Head | Slice 118 of 155
FLAIR MR.
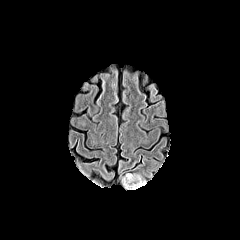
T1-weighted magnetic resonance.
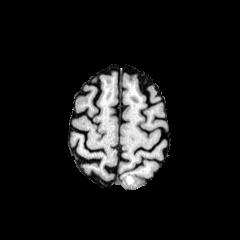
Post-contrast T1-weighted MRI.
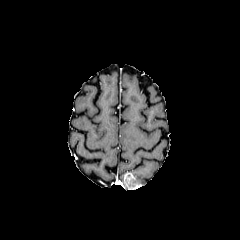
T2-weighted MR image.
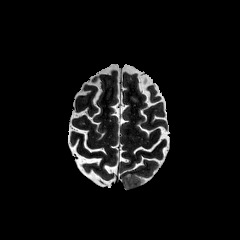
enhancing_tumor:
  - [x1=124, y1=173, x2=141, y2=187]
edema:
  - [x1=132, y1=173, x2=146, y2=185]